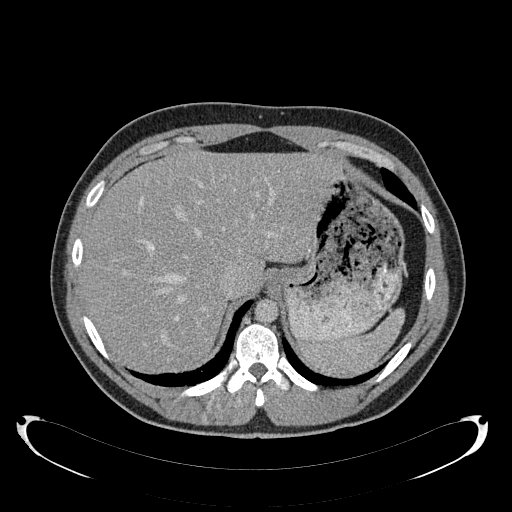

512x512 px | Liver | CT image
Liver at x1=82 y1=152 x2=336 y2=368.